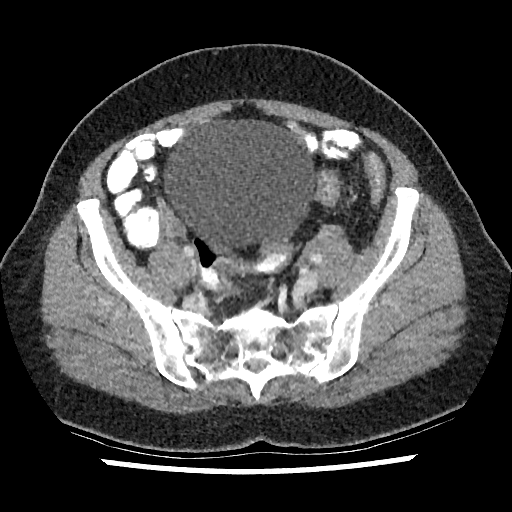

512x512; Computed tomography
The urinary bladder is located at rect(163, 119, 317, 259).